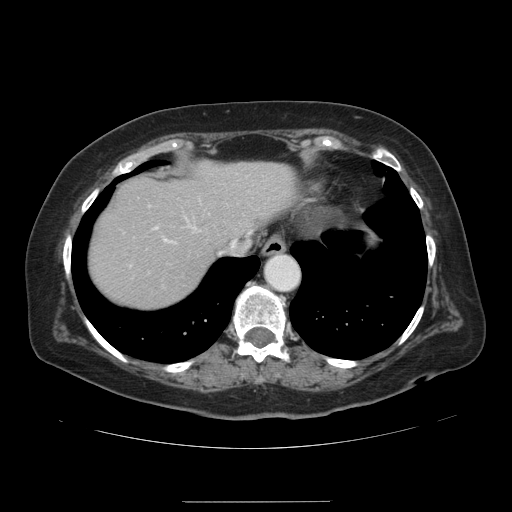
Abdomen, CT image
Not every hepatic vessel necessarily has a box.
4 hepatic vessel regions appear at (163,238,173,241), (153,226,156,228), (219,251,221,253), (248,230,249,231).